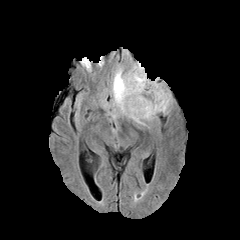
FLAIR MR image.
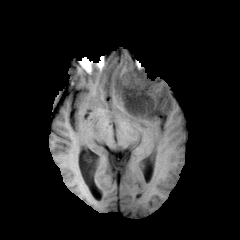
T1-weighted magnetic resonance.
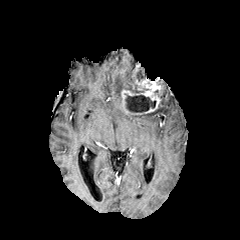
Post-contrast T1-weighted MRI.
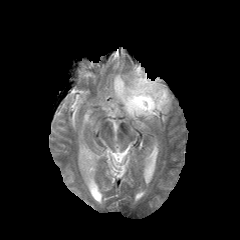
T2-weighted MRI.
Head
3 non-enhancing tumor core regions appear at rect(126, 95, 156, 112); rect(136, 66, 146, 81); rect(160, 90, 165, 104). The enhancing tumor is bounded by rect(121, 65, 164, 114). 2 edema regions appear at rect(108, 62, 135, 110); rect(127, 85, 171, 126).